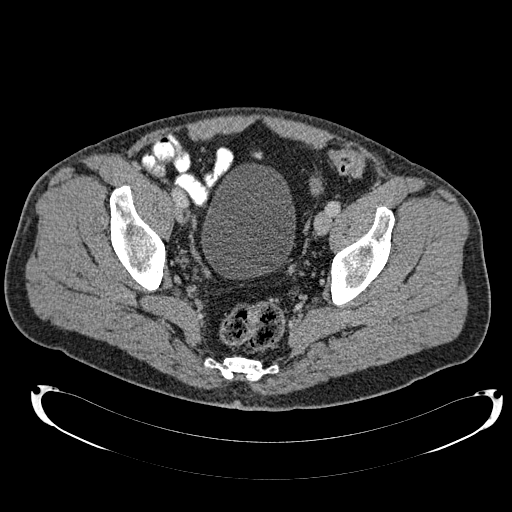
Computed tomography
Urinary bladder = {"x1": 201, "y1": 163, "x2": 295, "y2": 279}.